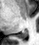

MRI slice | Medial temporal lobe | Image size 39x45
The posterior hippocampus is located at box(17, 30, 27, 38).